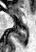

Hippocampus | Magnetic resonance | 36x52
posterior hippocampus: 14 28 27 43